MR image 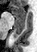

{"anterior_hippocampus": ["11, 6, 26, 18"], "posterior_hippocampus": ["13, 19, 25, 38"]}